CT scan slice. Slice index 144. 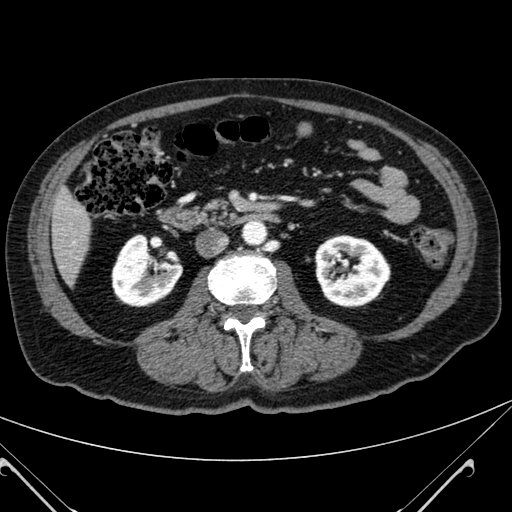
The liver is located at left=51, top=193, right=90, bottom=285. 2 kidney regions are bounded by left=316, top=236, right=389, bottom=305; left=112, top=236, right=181, bottom=305.